Computed tomography | Slice index 29 | Field of view 400 mm wide, 5.00 mm slice spacing | 512x512 px | Abdomen

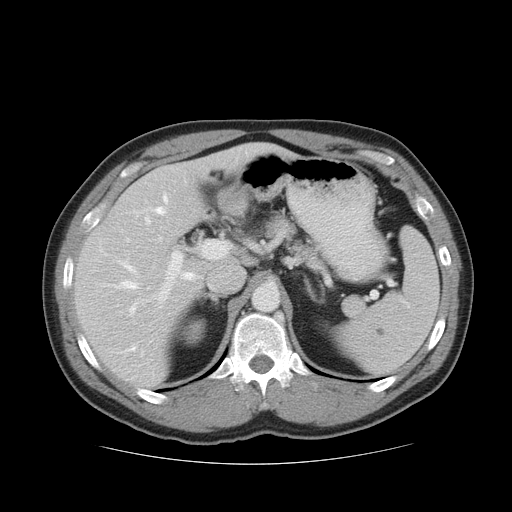 The pancreas appears at box=[264, 216, 320, 262].